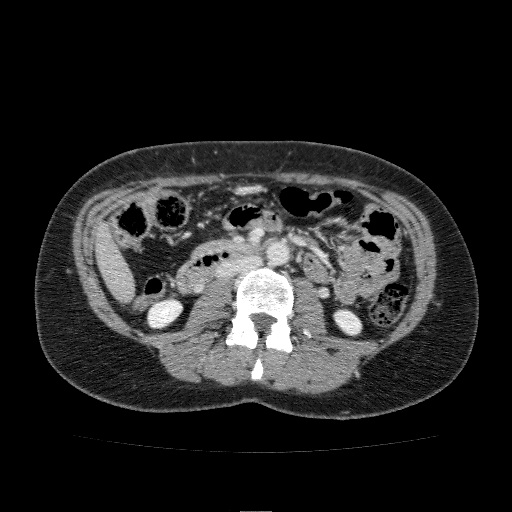
512x512. CT scan slice.
Annotated regions:
- liver: x1=95, y1=224, x2=133, y2=300
- kidney: x1=148, y1=300, x2=181, y2=327; x1=335, y1=311, x2=360, y2=334